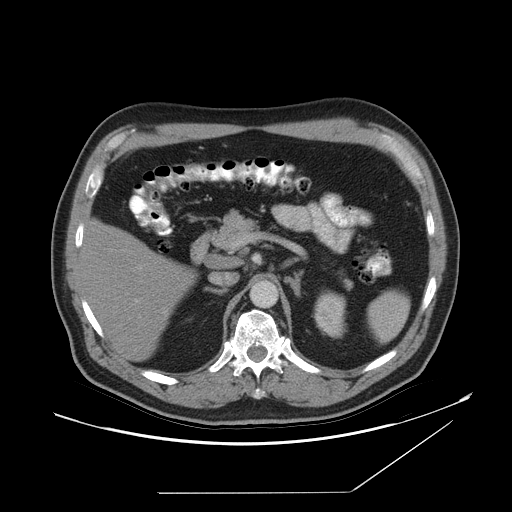

CT image, Image size 512x512, Abdomen

The spleen lies within (left=368, top=289, right=410, bottom=342).